Slice 584 of 671 | CT | Abdomen

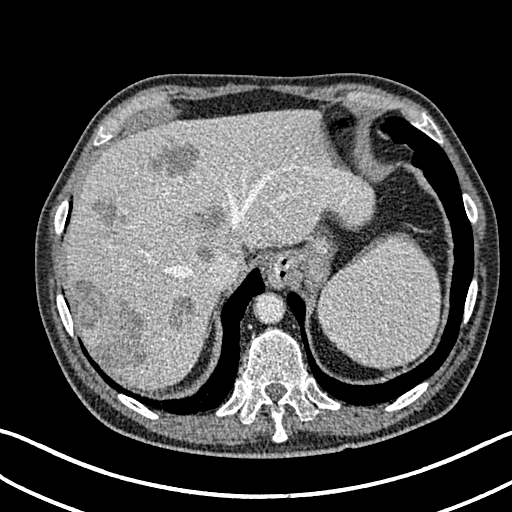

5 focal liver lesion regions are located at bbox(183, 205, 226, 262); bbox(150, 144, 199, 178); bbox(169, 294, 195, 331); bbox(71, 279, 147, 367); bbox(89, 199, 118, 237). 2 liver regions are located at bbox(73, 316, 112, 360); bbox(65, 110, 373, 387).